FLAIR magnetic resonance.
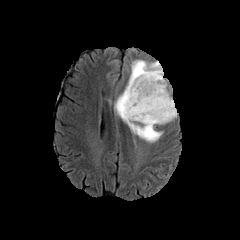
T1-weighted magnetic resonance.
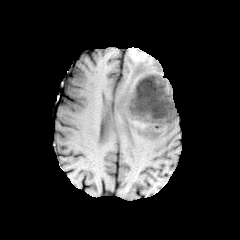
Post-contrast T1-weighted MR.
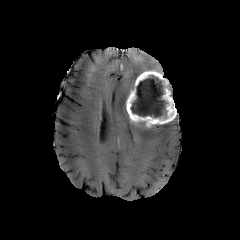
T2-weighted MR image.
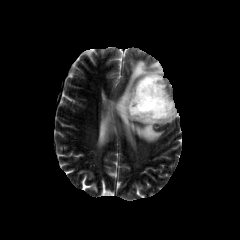
Image size 240x240; Brain
Segmented structures:
- non-enhancing tumor core: 130 75 167 117
- enhancing tumor: 125 70 176 127
- edema: 109 59 163 143